CT. Slice 78/122. 512x512 px. Abdomen.
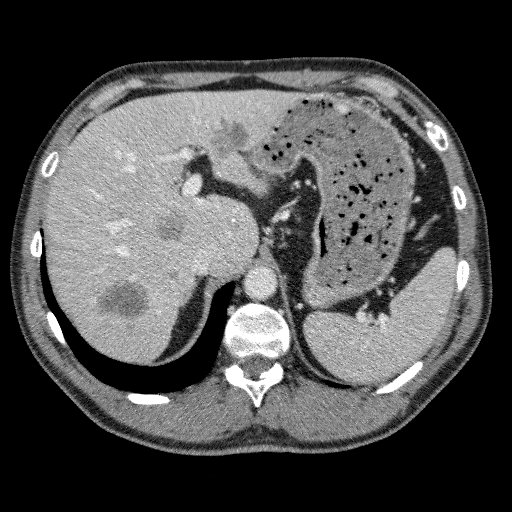 liver: 44,89,300,361 | hepatic lesion: 166,270,178,282; 152,209,189,243; 226,219,241,232; 205,116,249,164; 123,324,135,333; 96,279,152,320; 115,210,132,219